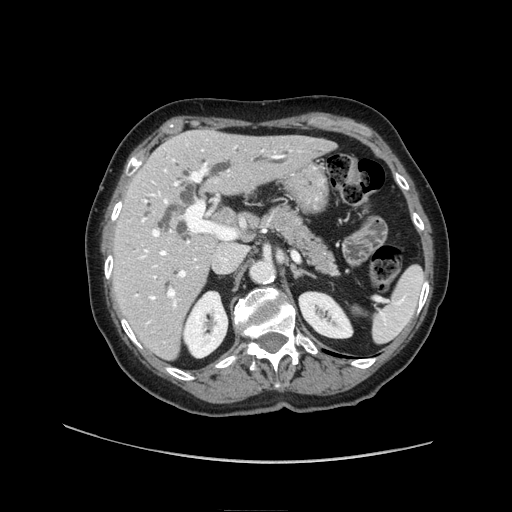
CT image
Pancreas — [269, 205, 337, 275].